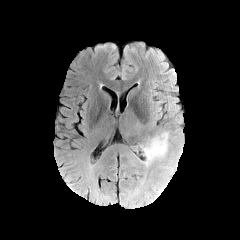
FLAIR MR image.
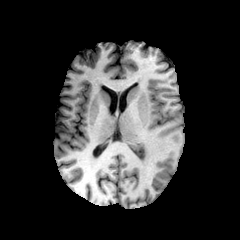
T1-weighted MR image.
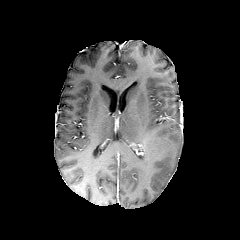
Post-contrast T1-weighted MRI.
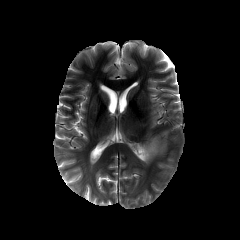
T2-weighted MR.
Brain
The edema lies within (x1=141, y1=132, x2=168, y2=166).